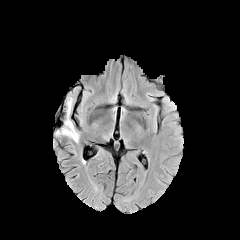
FLAIR magnetic resonance.
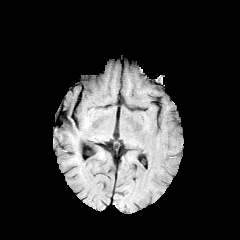
Same slice, T1-weighted MR image.
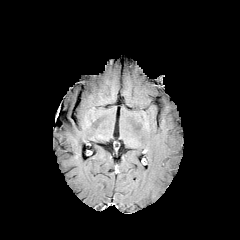
Same slice, post-contrast T1-weighted MR.
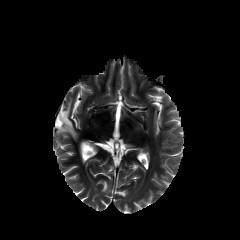
T2-weighted MR of the same slice.
Brain
Edema: bounding box region(61, 97, 78, 140).